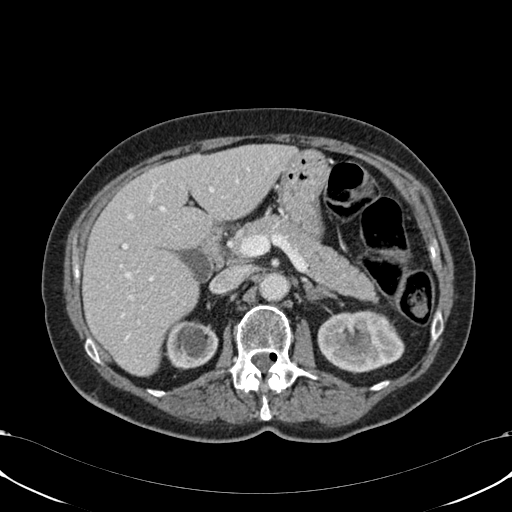
Computed tomography; Liver
2 kidney regions are bounded by (167, 315, 217, 367), (318, 311, 403, 370). The liver is at (82, 143, 298, 375).